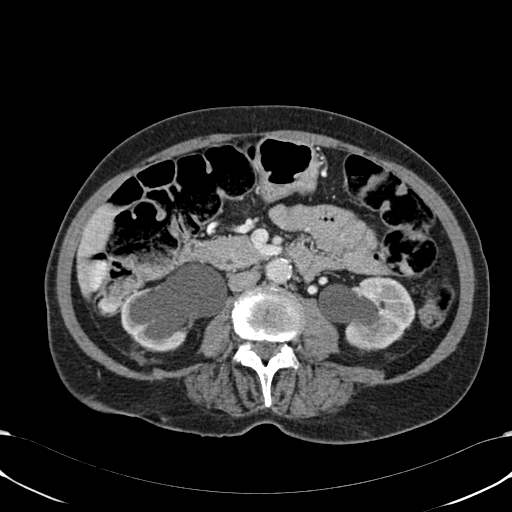 Computed tomography; 512x512 px; Liver
kidney: [346,277,414,348], [119,289,227,350] | liver: [76,204,114,297]